Hippocampus | MRI slice | Slice index 16 | Field of view 34x49 mm

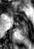

{
  "anterior_hippocampus": [
    {"x1": 21, "y1": 15, "x2": 27, "y2": 23},
    {"x1": 16, "y1": 18, "x2": 18, "y2": 19},
    {"x1": 15, "y1": 22, "x2": 18, "y2": 23}
  ],
  "posterior_hippocampus": [
    {"x1": 16, "y1": 24, "x2": 28, "y2": 37}
  ]
}